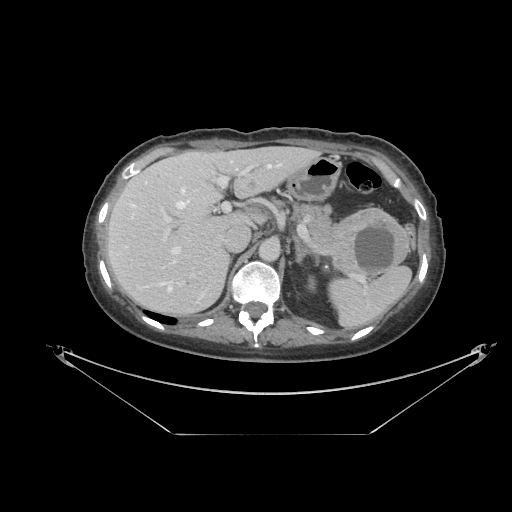 Abdomen, CT image
2 pancreas regions are bounded by (293,202,341,260), (344,271,379,276). The pancreatic tumor is bounded by (333,208,407,275).